CT slice; Liver; Slice 318/751; Image size 512x512
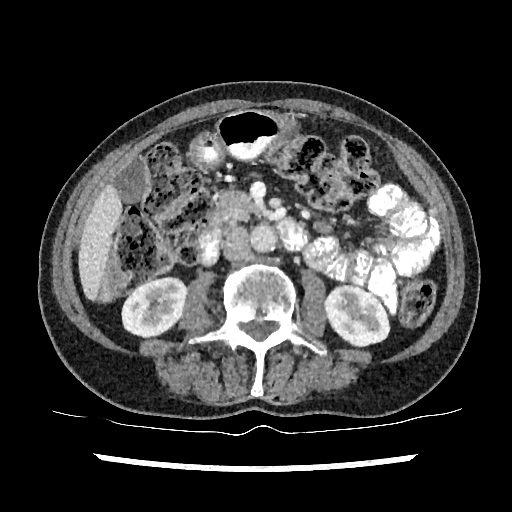 {"kidney": ["(x1=326, y1=287, x2=388, y2=345)", "(x1=122, y1=279, x2=185, y2=337)"], "liver": ["(x1=80, y1=187, x2=120, y2=299)"]}